512x512 px | Slice 21/102 | CT slice
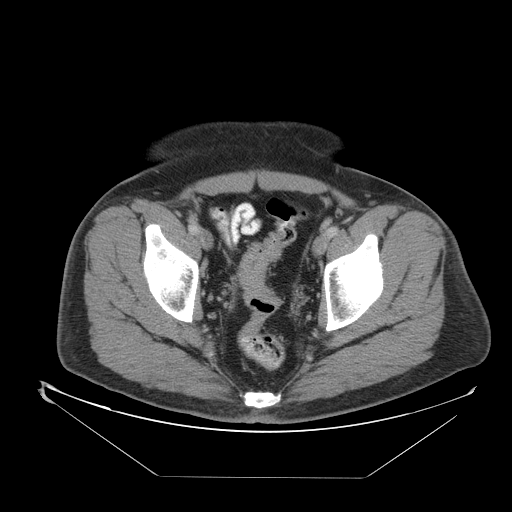

The colon tumor is located at bbox=[239, 231, 284, 305].